Slice index 54
FLAIR MRI.
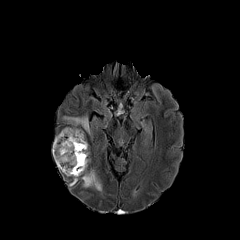
T1-weighted MR image.
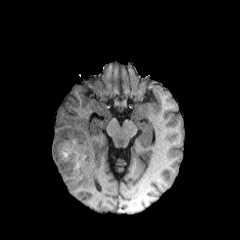
Post-contrast T1-weighted MR.
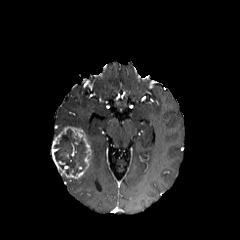
T2-weighted magnetic resonance.
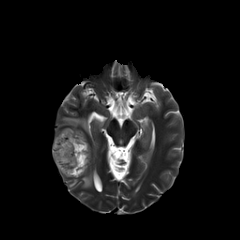
non-enhancing tumor core: region(53, 129, 87, 175) | enhancing tumor: region(52, 127, 92, 178) | edema: region(62, 115, 90, 134); region(82, 170, 102, 191)